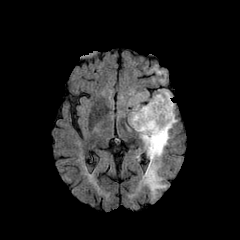
FLAIR MR.
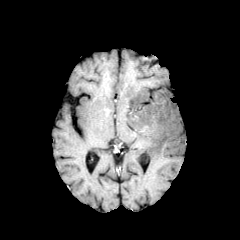
T1-weighted MR image of the same slice.
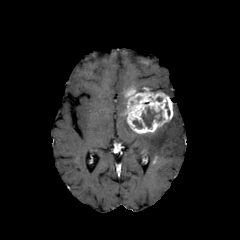
Same slice, post-contrast T1-weighted MR.
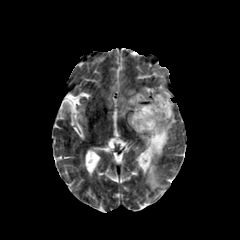
T2-weighted MR of the same slice.
The enhancing tumor lies within {"x1": 125, "y1": 89, "x2": 174, "y2": 134}. The non-enhancing tumor core lies within {"x1": 142, "y1": 109, "x2": 155, "y2": 127}. The edema lies within {"x1": 140, "y1": 115, "x2": 177, "y2": 189}.